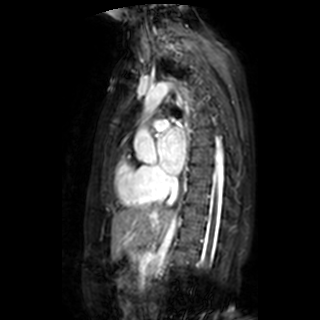

Magnetic resonance | Heart

- left atrium: left=158, top=128, right=185, bottom=173